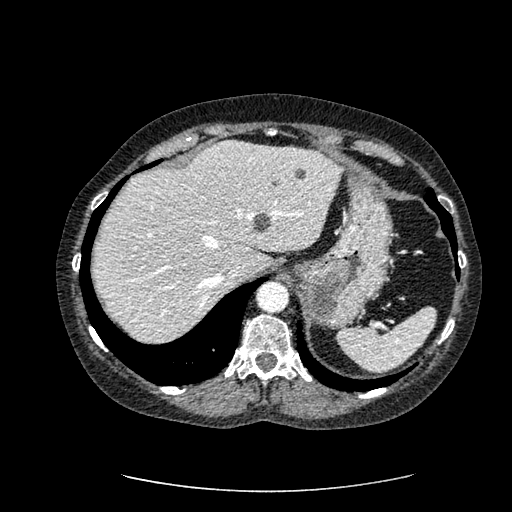
Computed tomography

2 focal liver lesion regions appear at l=295, t=168, r=305, b=178; l=252, t=213, r=269, b=233. The liver appears at l=91, t=140, r=340, b=341.